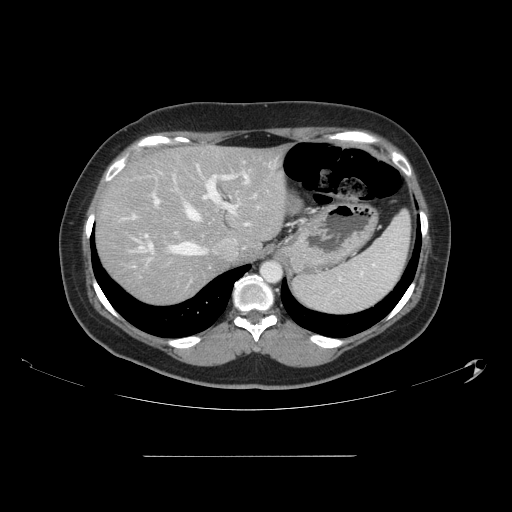

CT
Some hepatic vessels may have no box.
hepatic vessel: x1=242 y1=172 x2=247 y2=183, x1=153 y1=194 x2=154 y2=196, x1=185 y1=204 x2=198 y2=219, x1=246 y1=223 x2=247 y2=225, x1=170 y1=242 x2=205 y2=253, x1=147 y1=242 x2=152 y2=250, x1=140 y1=246 x2=143 y2=248, x1=133 y1=216 x2=136 y2=218, x1=145 y1=235 x2=147 y2=237, x1=155 y1=197 x2=158 y2=205, x1=204 y1=175 x2=236 y2=211